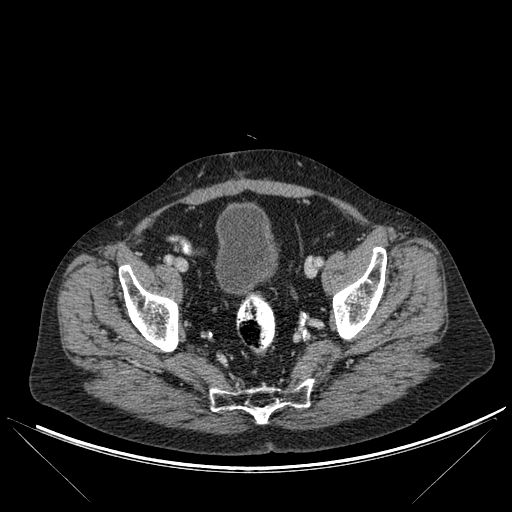

CT scan slice

Bone = <box>210,379,313,423</box>, <box>333,247,386,339</box>, <box>119,265,178,351</box>.
Urinary bladder = <box>215,204,278,295</box>.